FLAIR MR image.
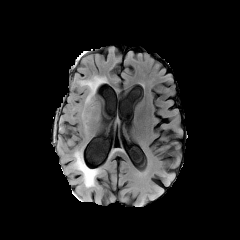
T1-weighted magnetic resonance.
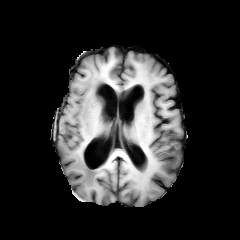
Post-contrast T1-weighted MR image.
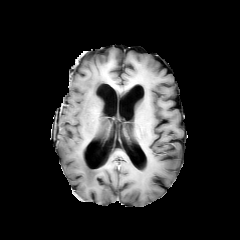
T2-weighted MR.
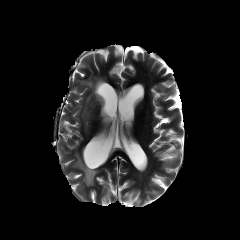
Brain
{
  "edema": [
    "box=[81, 77, 105, 101]",
    "box=[66, 150, 99, 187]"
  ]
}